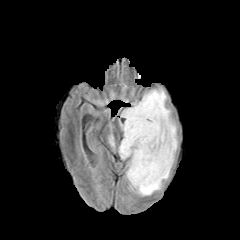
FLAIR MRI.
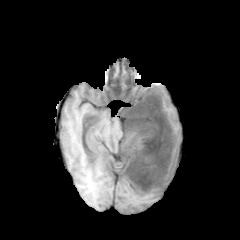
T1-weighted MRI.
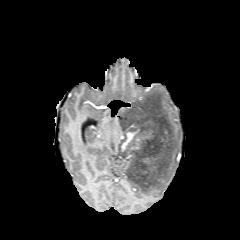
Post-contrast T1-weighted MR image.
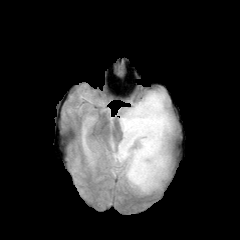
T2-weighted MR.
Brain
edema: (x1=132, y1=140, x2=141, y2=149), (x1=123, y1=88, x2=177, y2=196) | non-enhancing tumor core: (x1=119, y1=94, x2=171, y2=194) | enhancing tumor: (x1=121, y1=132, x2=135, y2=150)